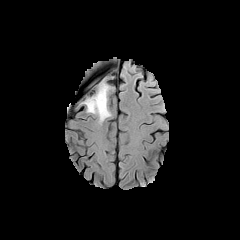
FLAIR MR.
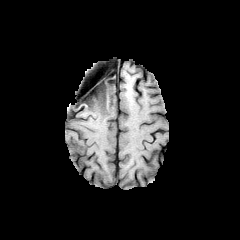
T1-weighted MR of the same slice.
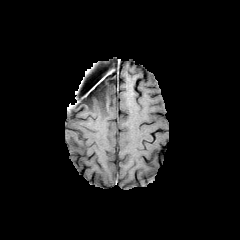
Post-contrast T1-weighted magnetic resonance of the same slice.
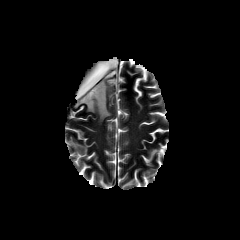
T2-weighted MR of the same slice.
Brain
edema:
  - l=82, t=84, r=111, b=122
non-enhancing_tumor_core:
  - l=82, t=82, r=105, b=103